FLAIR MR image.
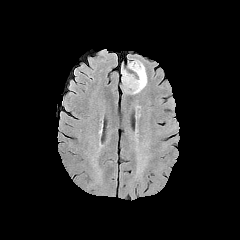
T1-weighted MR.
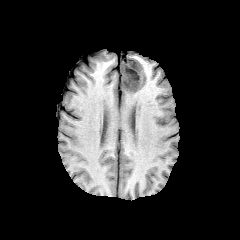
Post-contrast T1-weighted MR.
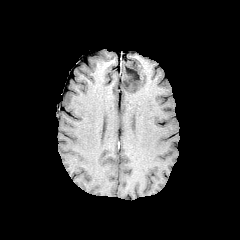
T2-weighted magnetic resonance.
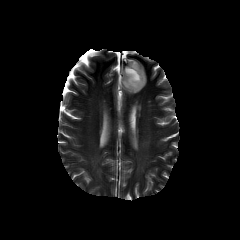
240x240
edema:
  - 122:64:147:94
non-enhancing_tumor_core:
  - 121:60:143:90